Thorax; Computed tomography
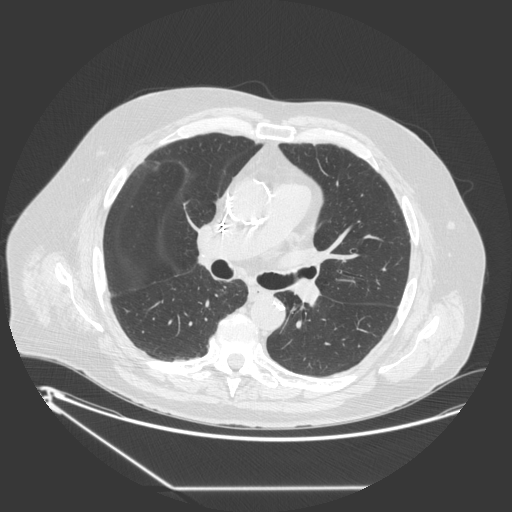
Segmented structures:
• lung tumor: (x1=178, y1=161, x2=188, y2=191), (x1=141, y1=159, x2=172, y2=171)